FLAIR MRI.
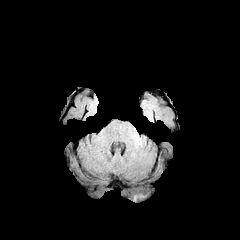
T1-weighted MR image.
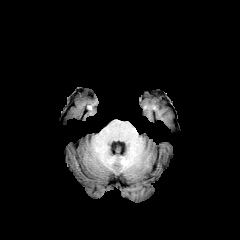
Post-contrast T1-weighted MR.
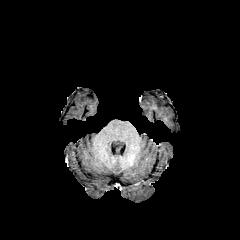
T2-weighted MRI.
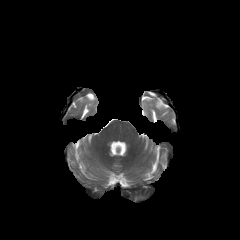
Brain
The edema appears at 132:195:145:201.